Slice 130/139 | Liver | CT slice 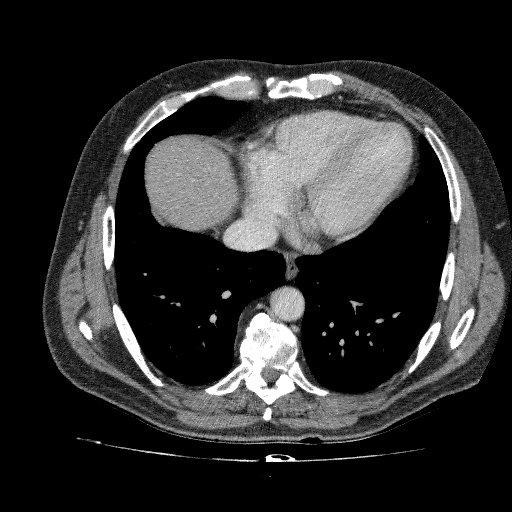
The liver is bounded by (x1=145, y1=135, x2=239, y2=231).